240x240; Field of view 240 mm wide, 1.00 mm slice spacing
FLAIR MR image.
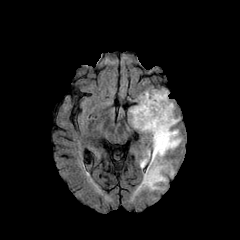
T1-weighted MRI.
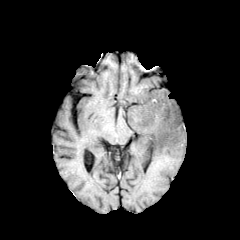
Post-contrast T1-weighted MRI.
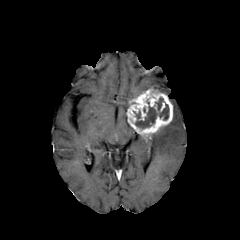
T2-weighted MRI.
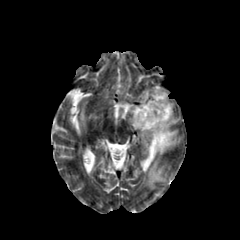
enhancing tumor: 127 88 173 139 | edema: 140 116 181 188 | non-enhancing tumor core: 156 98 162 110, 159 104 168 119, 135 107 156 128